Slice index 109.
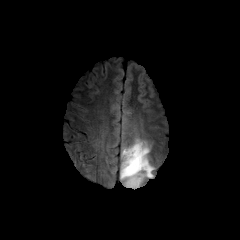
FLAIR magnetic resonance.
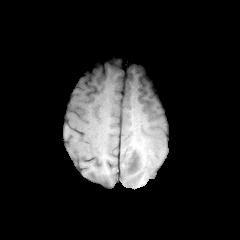
T1-weighted MR.
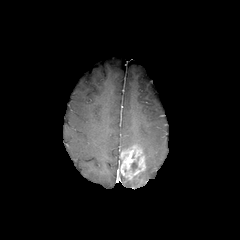
Post-contrast T1-weighted MR image of the same slice.
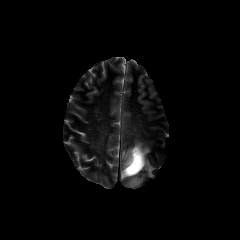
T2-weighted MRI.
The enhancing tumor is at left=120, top=145, right=146, bottom=181. The edema is located at left=119, top=138, right=155, bottom=188. The non-enhancing tumor core appears at left=131, top=156, right=140, bottom=171.